FLAIR MRI.
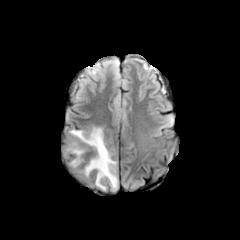
T1-weighted magnetic resonance.
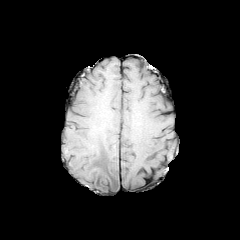
Post-contrast T1-weighted MRI.
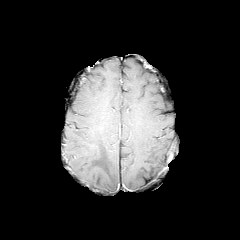
T2-weighted MRI.
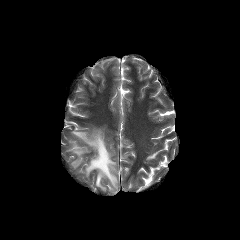
Image size 240x240, Head
edema: (left=70, top=127, right=118, bottom=191), (left=68, top=142, right=83, bottom=167), (left=111, top=64, right=118, bottom=74)